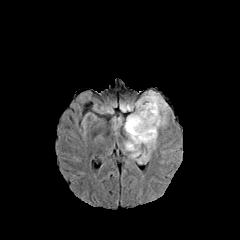
FLAIR MRI.
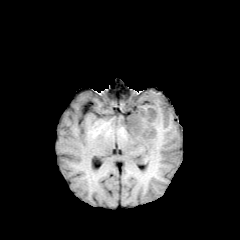
T1-weighted MR image.
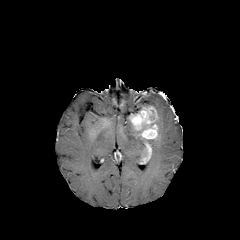
Post-contrast T1-weighted MR.
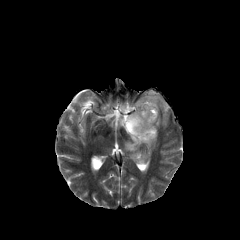
T2-weighted MR of the same slice.
Brain.
Non-enhancing tumor core at region(149, 110, 157, 126); region(125, 117, 147, 138).
Edema at region(112, 116, 123, 135); region(120, 90, 171, 163).
Enhancing tumor at region(129, 107, 157, 138); region(140, 143, 151, 164).